Slice 97 of 155, 240x240
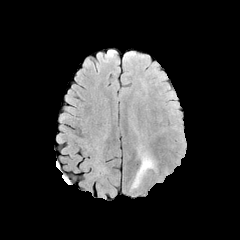
FLAIR MR image.
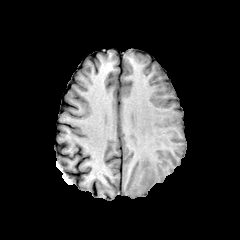
T1-weighted magnetic resonance.
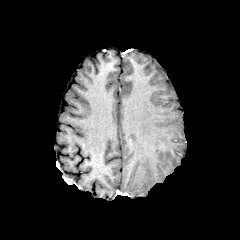
Post-contrast T1-weighted magnetic resonance of the same slice.
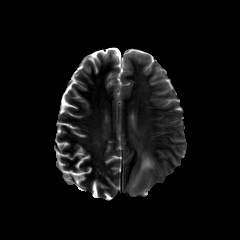
T2-weighted MRI.
Edema: x1=131 y1=154 x2=154 y2=189.